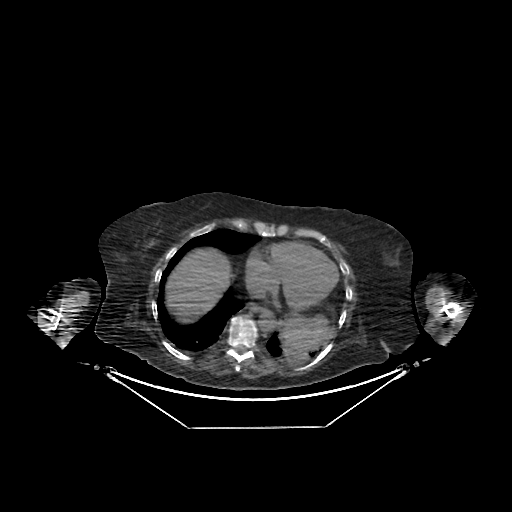 CT | Abdomen

Liver: {"x1": 165, "y1": 247, "x2": 233, "y2": 323}.